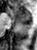
MRI slice
Annotated regions:
- anterior hippocampus: {"x1": 9, "y1": 8, "x2": 30, "y2": 22}
- posterior hippocampus: {"x1": 21, "y1": 23, "x2": 31, "y2": 25}